Slice index 53, Field of view 500x500 mm, 512x512 px, Computed tomography 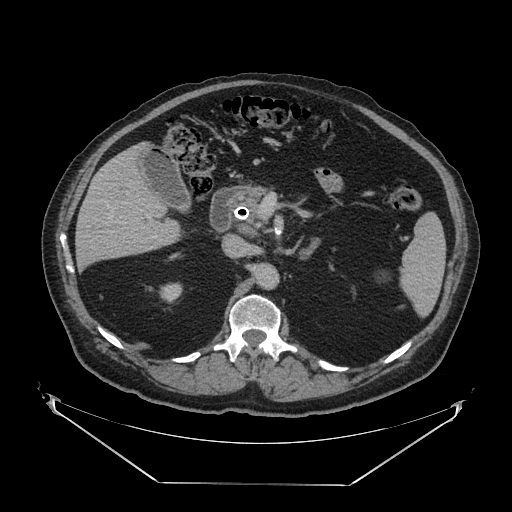
Pancreas = box=[243, 187, 265, 215].